Head
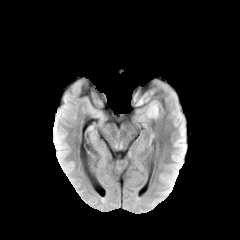
FLAIR MR image.
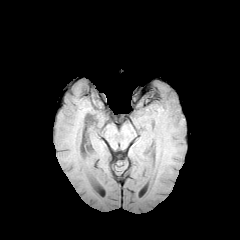
T1-weighted MR.
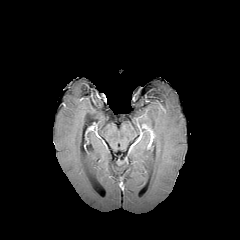
Same slice, post-contrast T1-weighted MR.
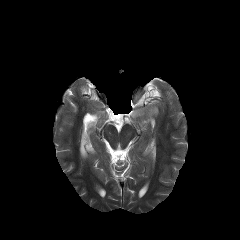
T2-weighted magnetic resonance of the same slice.
Edema at 146,100,158,118; 146,88,157,97.
Non-enhancing tumor core at 138,93,149,102.